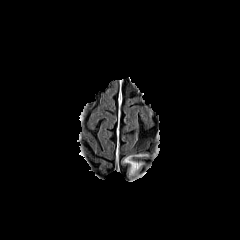
FLAIR MR.
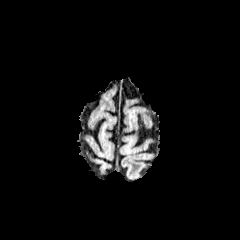
T1-weighted MR image.
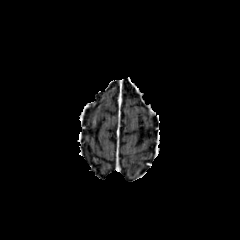
Post-contrast T1-weighted magnetic resonance.
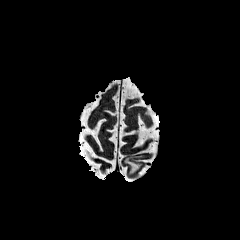
T2-weighted MR image.
240x240
edema:
  - {"x1": 123, "y1": 154, "x2": 147, "y2": 176}